Field of view 348 mm wide, 0.80 mm slice spacing | Computed tomography | Slice 161 of 836 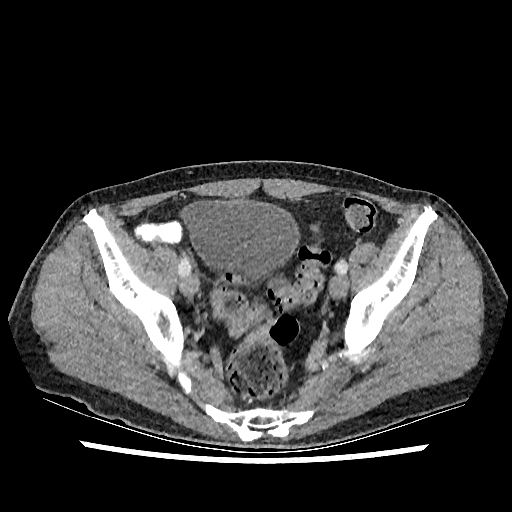
Urinary bladder = 184,200,300,290.